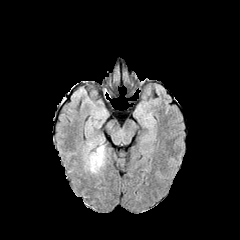
FLAIR MR.
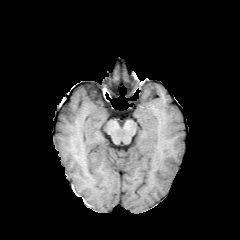
Same slice, T1-weighted magnetic resonance.
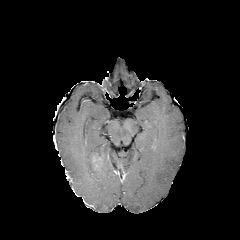
Post-contrast T1-weighted magnetic resonance of the same slice.
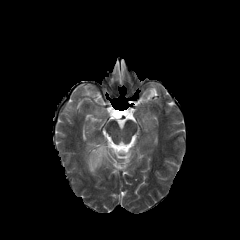
T2-weighted MRI of the same slice.
Brain
edema: 81,140,109,175 | enhancing tumor: 92,155,103,169